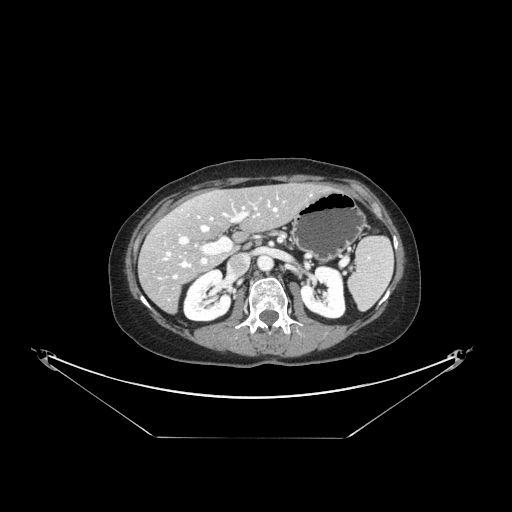 Abdomen. CT image.

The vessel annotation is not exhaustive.
{"hepatic_vessel": ["box(236, 213, 246, 218)", "box(202, 226, 207, 230)", "box(202, 259, 205, 262)", "box(180, 237, 187, 243)"]}